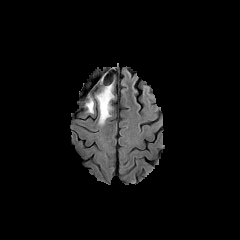
FLAIR MRI.
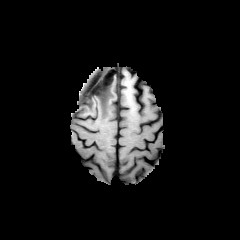
T1-weighted MRI of the same slice.
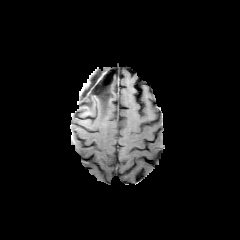
Post-contrast T1-weighted MR image.
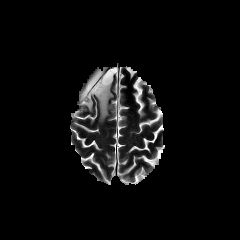
T2-weighted MR of the same slice.
Brain
2 non-enhancing tumor core regions appear at [x1=84, y1=92, x2=91, y2=106], [x1=92, y1=78, x2=102, y2=93]. The edema is at [x1=86, y1=78, x2=113, y2=124].